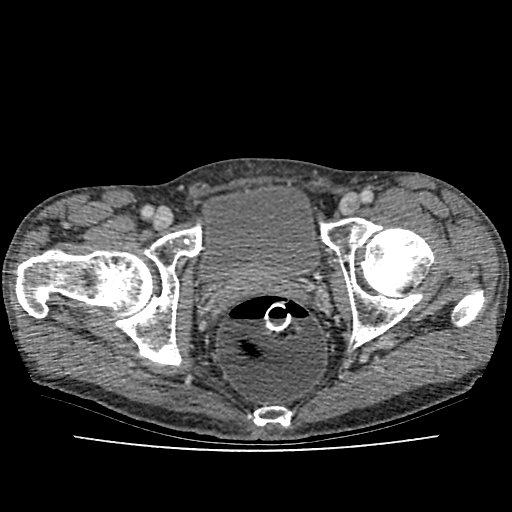
CT scan slice

The urinary bladder is located at rect(194, 182, 324, 300).